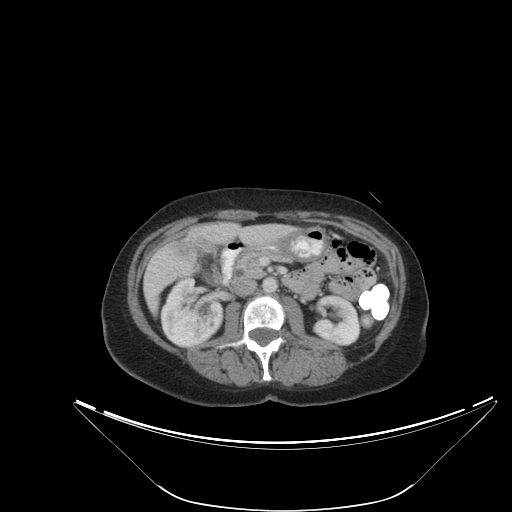

Abdomen, CT slice
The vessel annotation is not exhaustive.
The liver tumor is located at [176, 233, 209, 259].